Slice 37/92 | 512x512 px | Field of view 406 mm wide, 2.50 mm slice spacing | CT scan slice 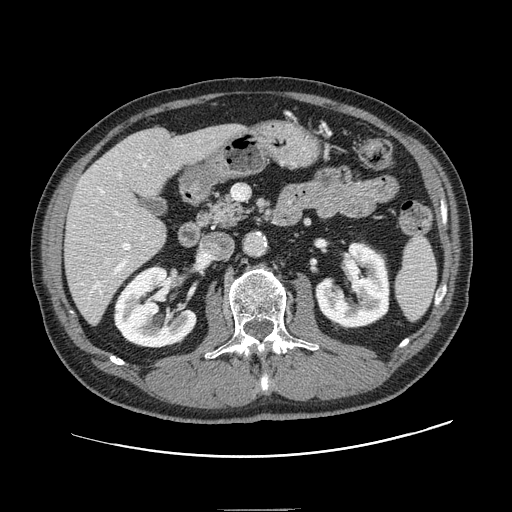

Pancreas: bounding box box=[197, 194, 247, 229].